Slice 339 of 547 | 512x512 px | Computed tomography

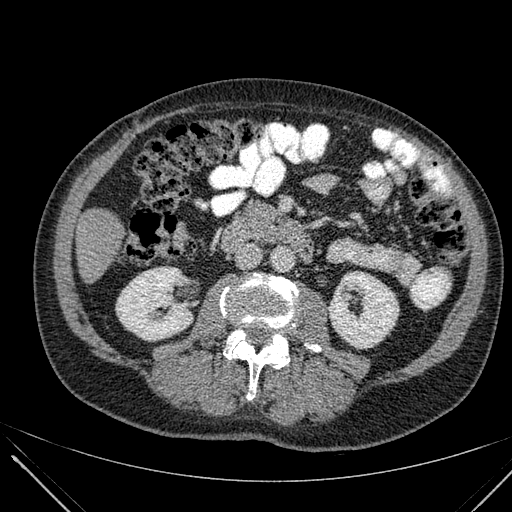

Liver at 76:208:125:283.
Kidney at 329:272:398:348, 116:267:192:339.